Slice 36/43 | 512x512 px | CT slice | Abdomen
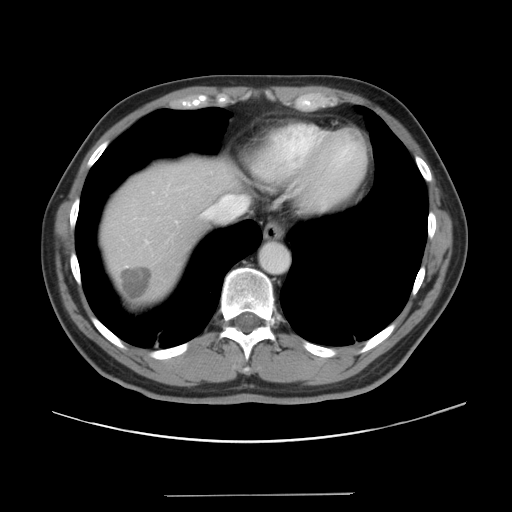 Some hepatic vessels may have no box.
Liver tumor at x1=119, y1=267, x2=150, y2=298.